FLAIR MR image.
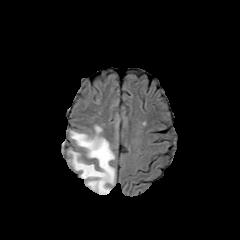
T1-weighted MR.
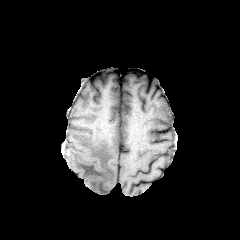
Post-contrast T1-weighted MRI.
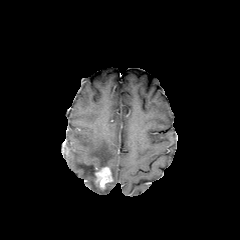
T2-weighted magnetic resonance.
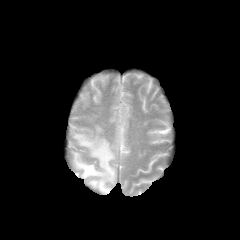
Brain
Enhancing tumor: bbox(95, 167, 112, 189).
Edema: bbox(70, 126, 115, 194).